FLAIR magnetic resonance.
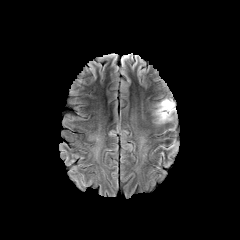
T1-weighted MRI.
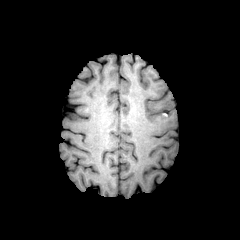
Post-contrast T1-weighted MR image.
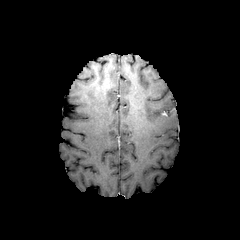
T2-weighted magnetic resonance.
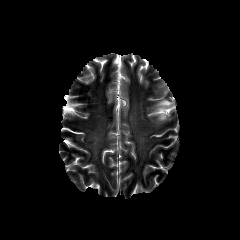
Brain
{
  "edema": [
    {"x1": 153, "y1": 98, "x2": 175, "y2": 123}
  ]
}